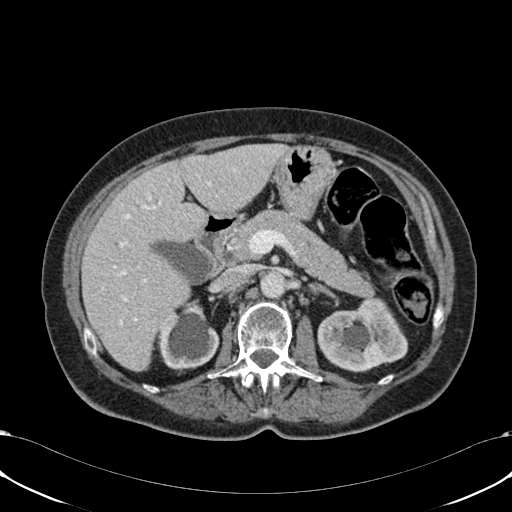

Abdomen; CT slice
The liver is located at bbox(82, 144, 286, 370). 2 kidney regions are bounded by bbox(318, 295, 407, 370); bbox(159, 295, 218, 368).